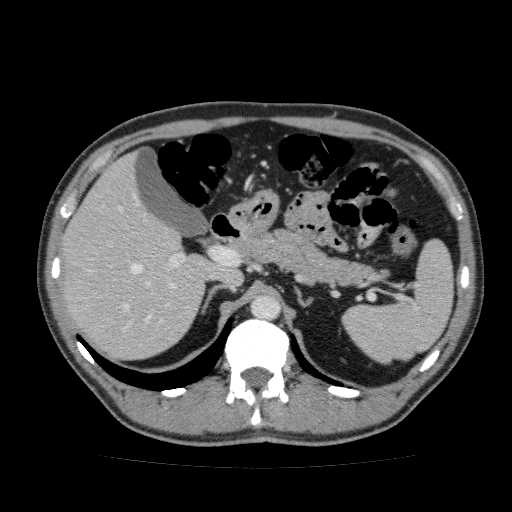

512x512. CT scan slice.
liver:
  - l=61, t=151, r=243, b=361